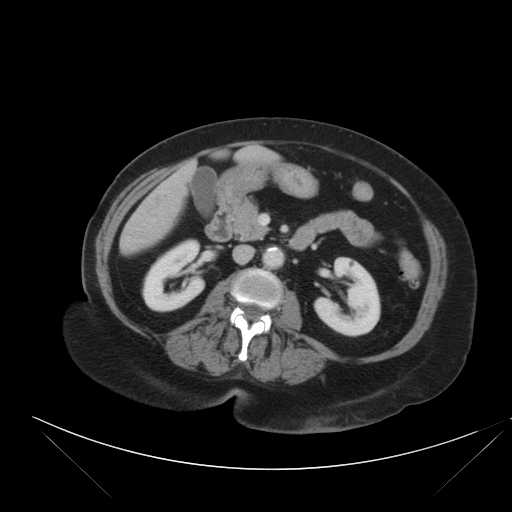

Computed tomography; 512x512; Abdomen
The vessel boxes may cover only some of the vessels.
hepatic vessel: box(147, 194, 153, 203); box(182, 165, 193, 173); box(139, 209, 147, 216); box(174, 175, 177, 181); box(156, 183, 169, 193); box(148, 211, 163, 222) | liver tumor: box(154, 194, 160, 209)